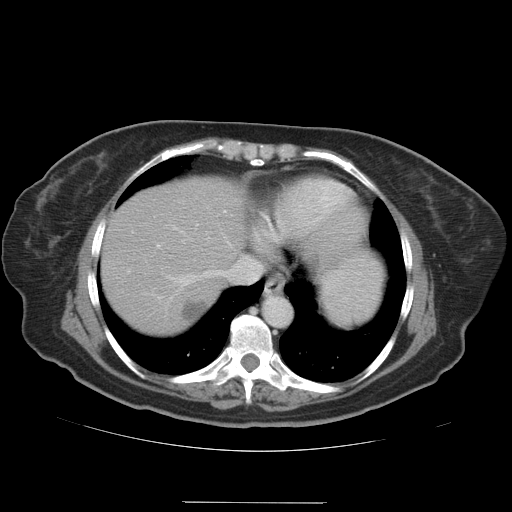

Abdomen. CT. 512x512 px.

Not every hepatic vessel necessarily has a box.
Hepatic vessel — 167:275:173:278, 207:275:209:277, 218:272:222:273, 157:244:159:247, 128:270:129:272, 179:274:195:290.